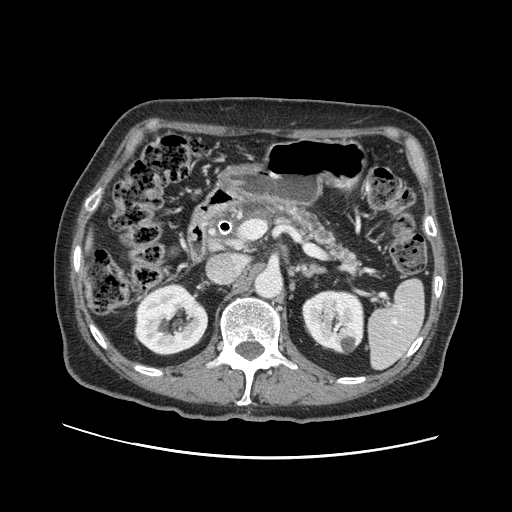 Computed tomography; Abdomen

Pancreas: box=[202, 197, 364, 276].